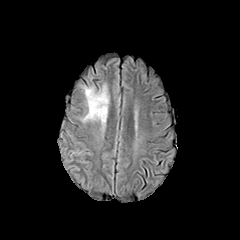
FLAIR MRI.
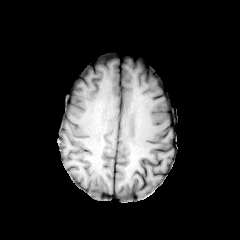
T1-weighted MR image.
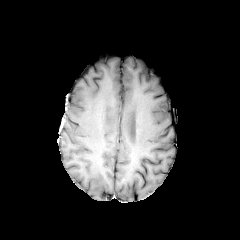
Post-contrast T1-weighted MRI of the same slice.
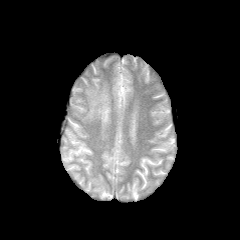
Same slice, T2-weighted magnetic resonance.
Head.
Edema at bbox(82, 84, 109, 130).